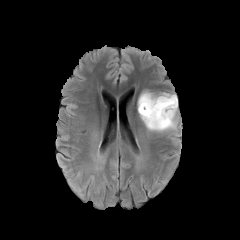
FLAIR MRI.
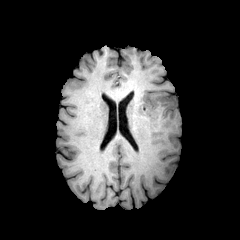
T1-weighted MRI of the same slice.
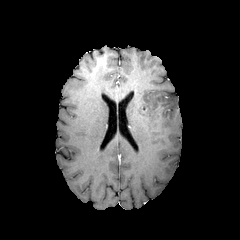
Same slice, post-contrast T1-weighted MR image.
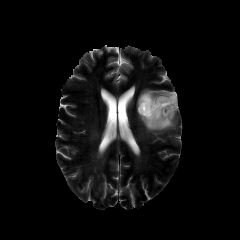
T2-weighted magnetic resonance.
Head | 240x240 px
Edema — <box>137,89,178,134</box>.
Non-enhancing tumor core — <box>138,95,173,121</box>.